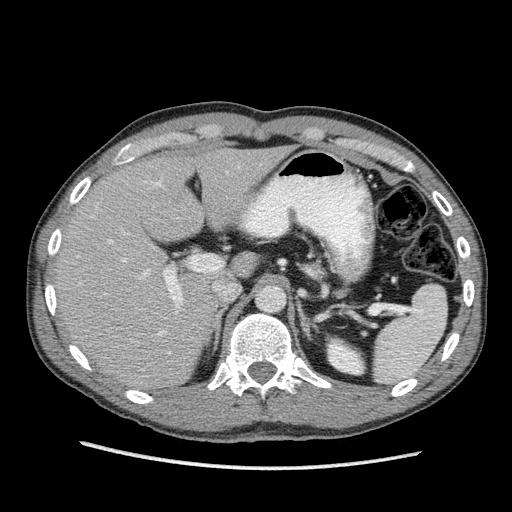

Liver; CT
Kidney — 328,340,362,373.
Liver — 50,145,295,391.